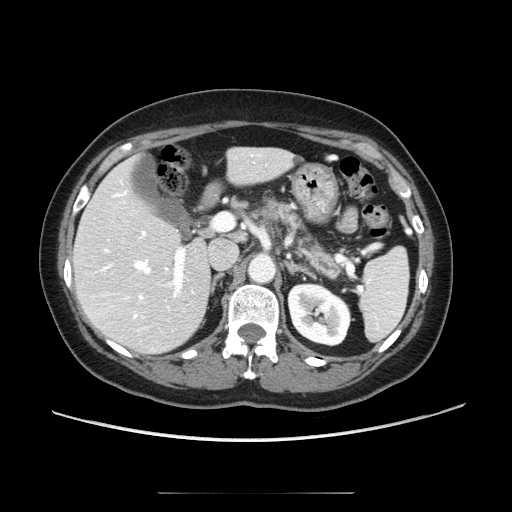
CT slice

pancreatic tumor: region(261, 202, 280, 219) | pancreas: region(263, 198, 339, 276); region(255, 205, 262, 217)